512x512 px, Slice 24 of 120, Computed tomography
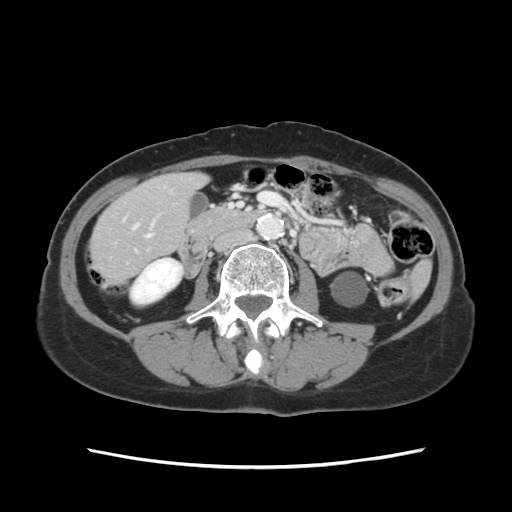 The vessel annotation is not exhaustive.
Hepatic vessel = <box>132,224,138,229</box>, <box>147,234,150,236</box>.